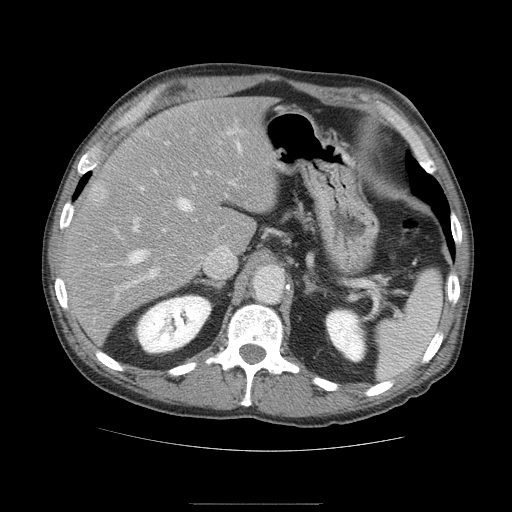
CT slice

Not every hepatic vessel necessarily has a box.
liver_tumor:
  - 89, 180, 112, 204
hepatic_vessel:
  - 227, 125, 243, 134
  - 134, 217, 139, 231
  - 194, 172, 195, 174
  - 154, 170, 156, 173
  - 229, 181, 234, 184
  - 163, 229, 164, 230
  - 165, 143, 168, 144
  - 129, 250, 149, 263
  - 178, 198, 192, 210
  - 123, 268, 159, 287
  - 111, 226, 122, 239
  - 140, 187, 143, 189
  - 115, 287, 122, 289
  - 207, 171, 209, 173
  - 235, 141, 241, 152